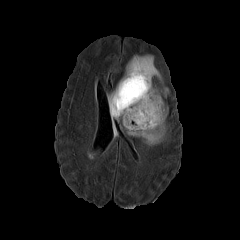
FLAIR magnetic resonance.
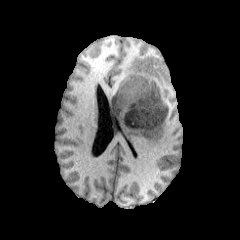
T1-weighted MR of the same slice.
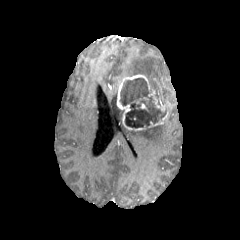
Post-contrast T1-weighted magnetic resonance.
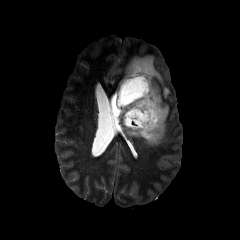
Same slice, T2-weighted MR image.
240x240 px; Head
non-enhancing_tumor_core:
  - <box>119,77,166,129</box>
edema:
  - <box>125,55,162,84</box>
  - <box>108,89,123,122</box>
  - <box>124,120,167,146</box>
  - <box>161,87,169,98</box>
enhancing_tumor:
  - <box>122,74,168,112</box>
  - <box>117,82,132,129</box>
  - <box>148,112,167,127</box>